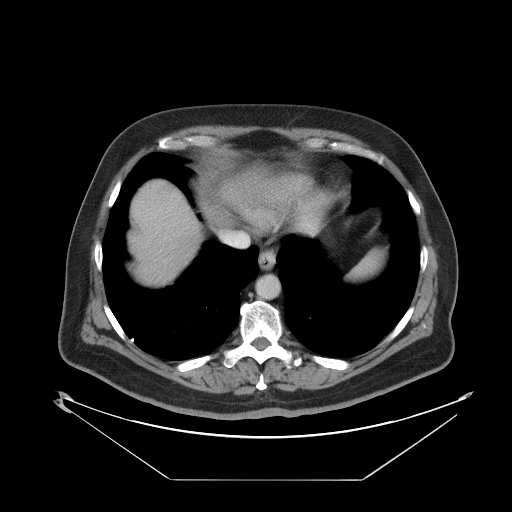 CT scan slice; Liver
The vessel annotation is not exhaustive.
Hepatic vessel: x1=232 y1=233 x2=248 y2=247.